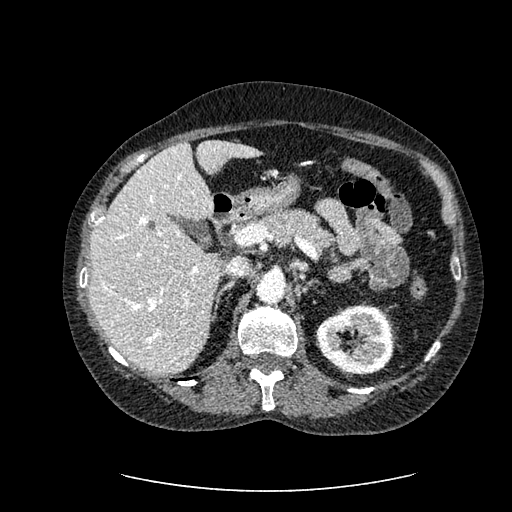 CT slice, Abdomen, 512x512
Findings:
• hepatic lesion: left=147, top=221, right=155, bottom=230
• liver: left=197, top=141, right=261, bottom=173; left=90, top=142, right=220, bottom=374
• kidney: left=317, top=306, right=392, bottom=373